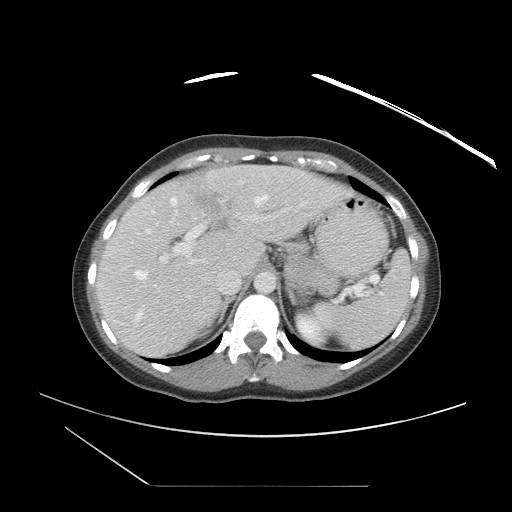 CT image; Image size 512x512

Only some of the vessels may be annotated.
• liver tumor: <box>192,190,222,217</box>
• hepatic vessel: <box>254,195,267,205</box>, <box>301,202,305,205</box>, <box>156,223,157,224</box>, <box>137,309,142,319</box>, <box>175,210,176,212</box>, <box>135,270,147,279</box>, <box>160,254,167,261</box>, <box>147,229,150,232</box>, <box>171,197,176,205</box>, <box>218,271,239,292</box>, <box>174,225,204,256</box>